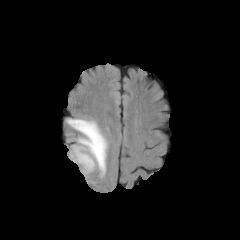
FLAIR MR.
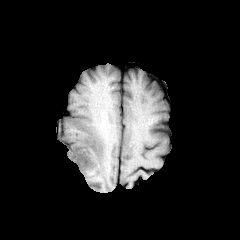
T1-weighted MR.
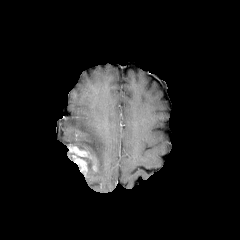
Same slice, post-contrast T1-weighted MR image.
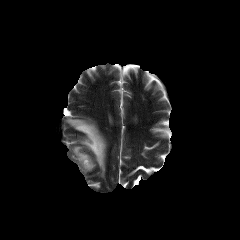
T2-weighted magnetic resonance of the same slice.
240x240
Edema: bounding box 67, 119, 106, 173.
Non-enhancing tumor core: bounding box 82, 158, 92, 170.
Enhancing tumor: bounding box 69, 145, 91, 174.